CT slice, Image width 353 mm

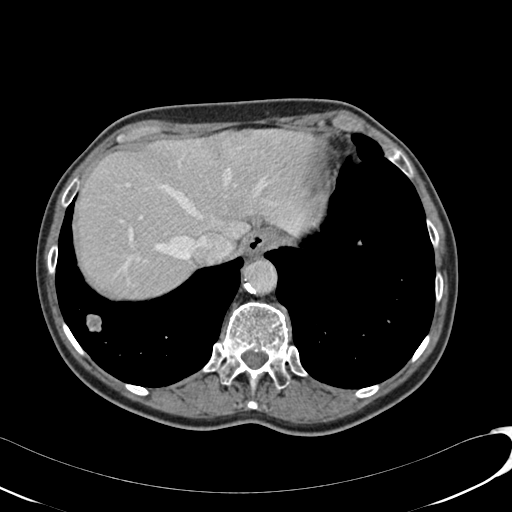
Hepatic lesion = x1=203, y1=138, x2=222, y2=155; x1=243, y1=130, x2=251, y2=137; x1=229, y1=131, x2=239, y2=143.
Liver = x1=78, y1=130, x2=316, y2=298.